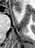
Medial temporal lobe. Magnetic resonance.

Anterior hippocampus = box(13, 5, 21, 13).